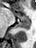 MR image. Medial temporal lobe.
{"posterior_hippocampus": ["region(16, 20, 30, 30)"], "anterior_hippocampus": ["region(15, 13, 27, 19)"]}